Slice index 56. Image size 512x512. CT scan slice. Abdomen.
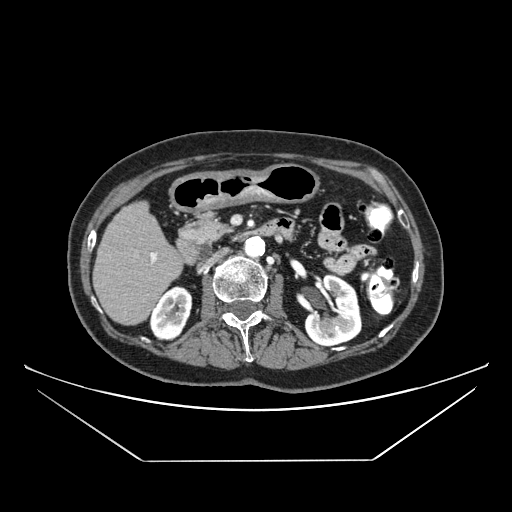

pancreas: (176,210,233,264) | pancreatic tumor: (194,242,212,265)